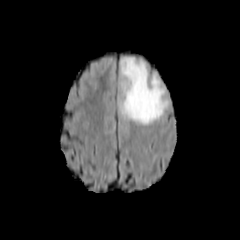
FLAIR MR image.
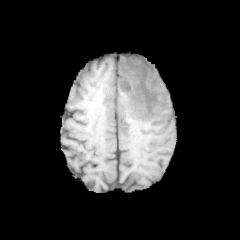
T1-weighted magnetic resonance of the same slice.
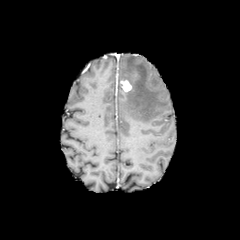
Post-contrast T1-weighted MR of the same slice.
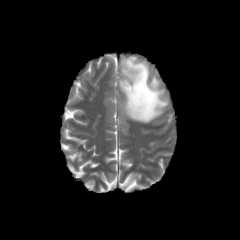
T2-weighted magnetic resonance.
Brain; Image size 240x240
enhancing_tumor:
  - x1=120 y1=79 x2=131 y2=91
edema:
  - x1=120 y1=57 x2=168 y2=125
non-enhancing_tumor_core:
  - x1=125 y1=68 x2=137 y2=75